Head; Slice 42 of 155; Image size 240x240
FLAIR MRI.
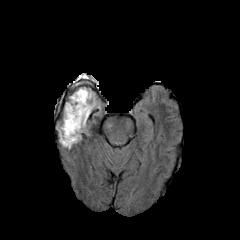
T1-weighted MR image.
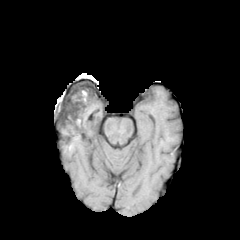
Post-contrast T1-weighted magnetic resonance.
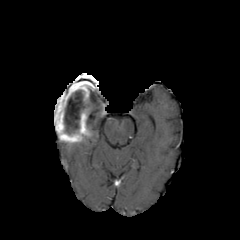
T2-weighted MR.
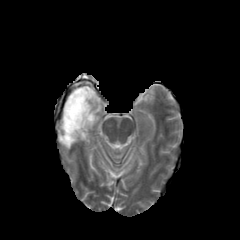
Edema — l=57, t=116, r=65, b=136; l=68, t=88, r=97, b=114; l=64, t=114, r=87, b=147.
Non-enhancing tumor core — l=62, t=101, r=82, b=141.